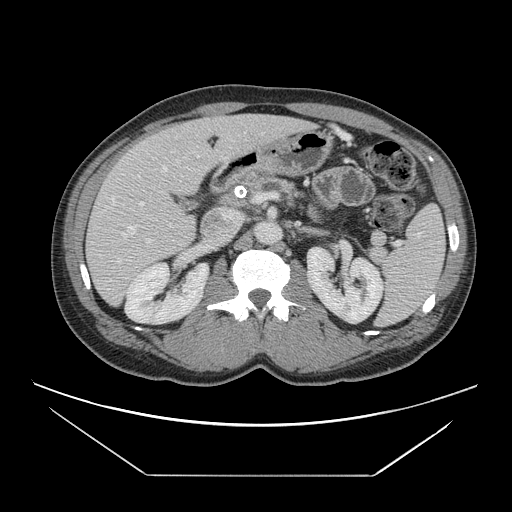 Image size 512x512. Abdomen. CT image.

The pancreas lies within 244:175:300:196.